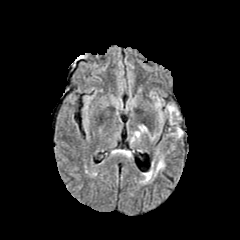
FLAIR MR.
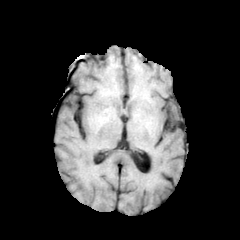
T1-weighted MR.
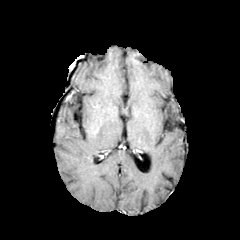
Post-contrast T1-weighted MR.
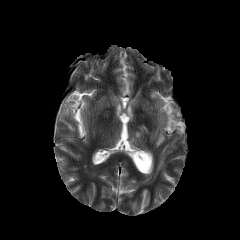
T2-weighted MR image of the same slice.
240x240 px
edema: <bbox>150, 92, 183, 137</bbox>